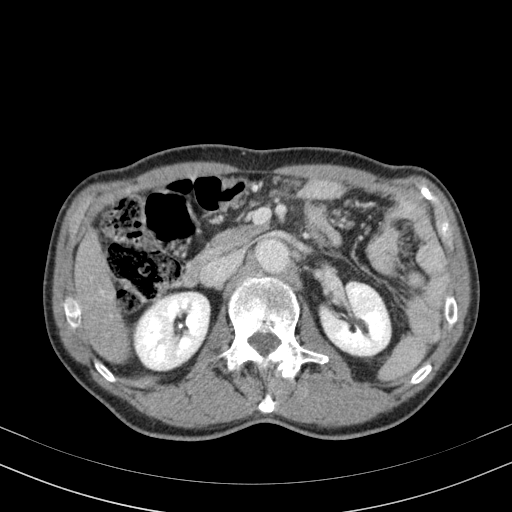

CT scan slice.
- liver: x1=75, y1=228, x2=129, y2=364
- kidney: x1=136, y1=293, x2=209, y2=369; x1=321, y1=283, x2=389, y2=355